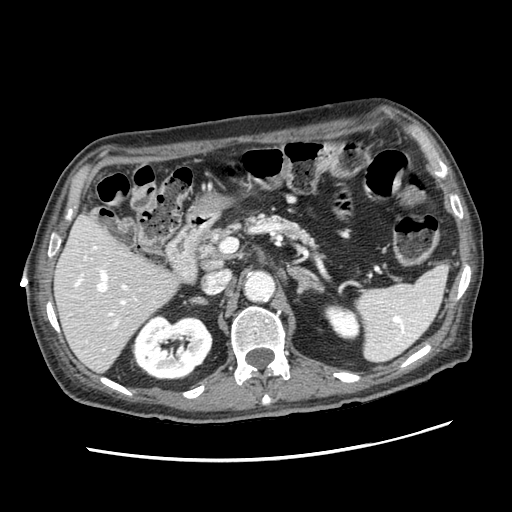

CT scan slice. Abdomen. 512x512.
The pancreas is located at [x1=268, y1=218, x2=311, y2=243].